Brain | Field of view 240x240 mm
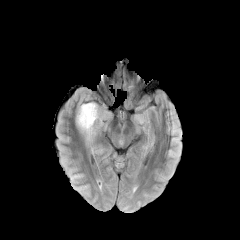
FLAIR magnetic resonance.
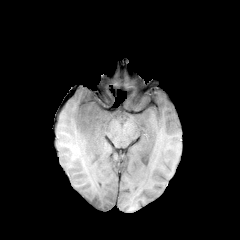
T1-weighted MR of the same slice.
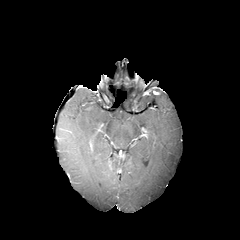
Same slice, post-contrast T1-weighted MRI.
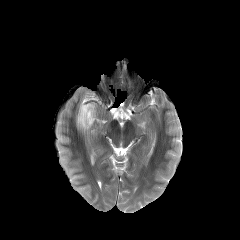
Same slice, T2-weighted MRI.
Findings:
* edema: rect(76, 94, 103, 141)